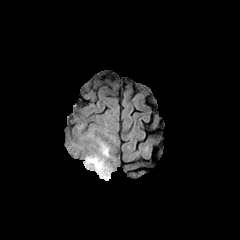
FLAIR MRI.
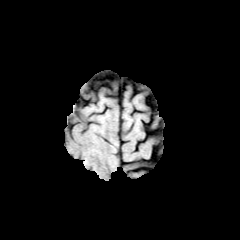
T1-weighted MRI.
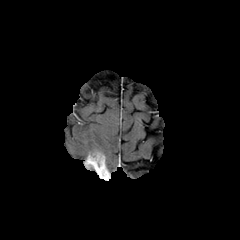
Post-contrast T1-weighted MR.
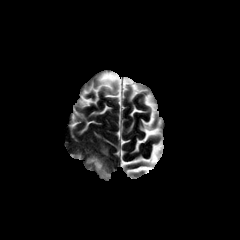
T2-weighted MR image.
The edema is bounded by x1=84, y1=131, x2=113, y2=172. The enhancing tumor appears at x1=85, y1=151, x2=109, y2=180.